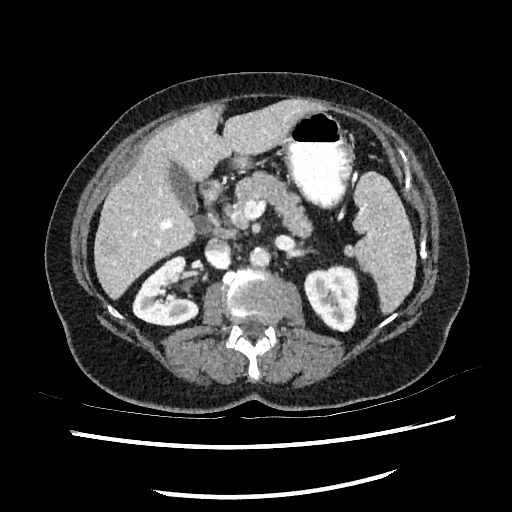
Liver. CT.
<segmentation>
  <kidney>(305,267,357,330), (133,257,197,324)</kidney>
  <hepatic_lesion>(102,241,116,254)</hepatic_lesion>
  <liver>(93,98,317,299)</liver>
</segmentation>